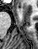
MRI
Anterior hippocampus — region(18, 9, 20, 11).